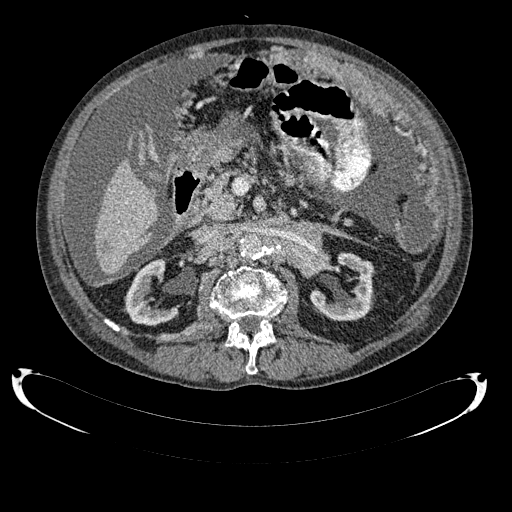
Abdomen, CT image, 512x512 px

Focal liver lesion at bbox=[101, 241, 111, 253].
Liver at bbox=[95, 157, 156, 274].
Kidney at bbox=[307, 252, 373, 320]; bbox=[126, 259, 177, 325].